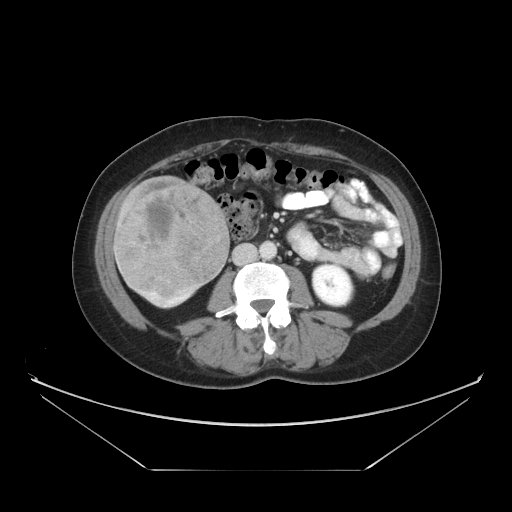 Abdomen; CT scan slice

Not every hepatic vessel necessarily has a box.
• liver tumor: (116,179,228,299)